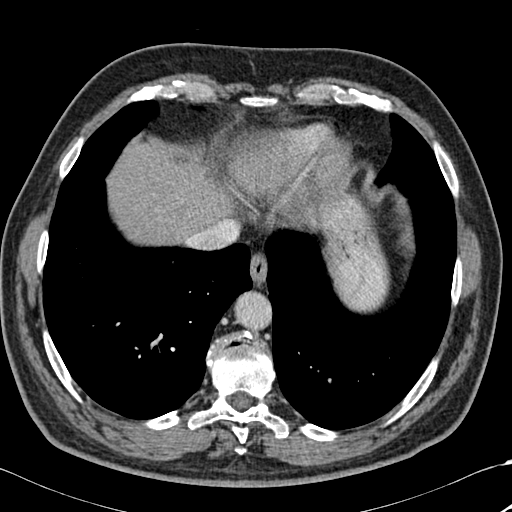 CT slice
Annotated regions:
- liver: left=108, top=146, right=227, bottom=243
- lung: left=42, top=100, right=252, bottom=419; left=264, top=113, right=456, bottom=429
- bone: left=129, top=81, right=183, bottom=100; left=301, top=424, right=336, bottom=440; left=233, top=426, right=247, bottom=443; left=394, top=361, right=436, bottom=418; left=60, top=139, right=82, bottom=177; left=348, top=89, right=390, bottom=110; left=188, top=332, right=288, bottom=437; left=146, top=412, right=178, bottom=429; left=44, top=332, right=78, bottom=399; left=451, top=261, right=461, bottom=302; left=247, top=97, right=266, bottom=105; left=434, top=144, right=457, bottom=194; left=37, top=232, right=48, bottom=269